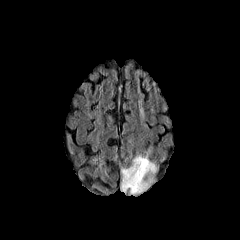
FLAIR MR.
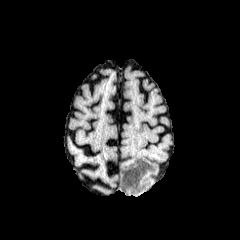
T1-weighted magnetic resonance.
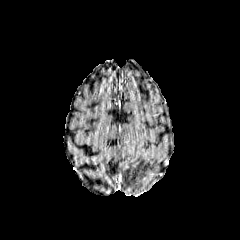
Post-contrast T1-weighted MR image of the same slice.
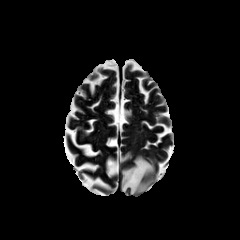
T2-weighted magnetic resonance.
Head
Segmented structures:
* edema: 120,154,155,196